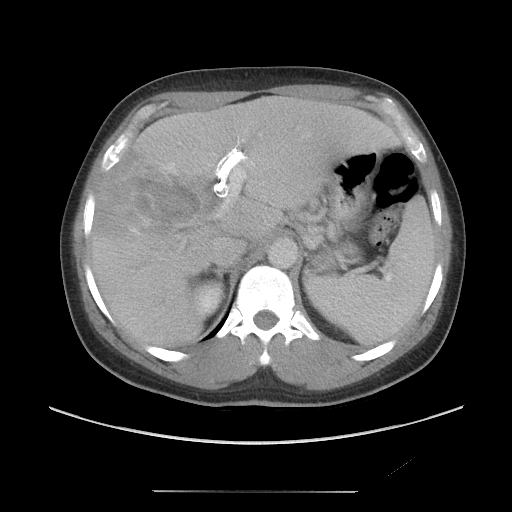
CT; 512x512
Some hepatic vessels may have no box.
<segmentation>
  <hepatic_vessel>(left=182, top=238, right=185, bottom=244), (left=132, top=230, right=140, bottom=235), (left=165, top=164, right=175, bottom=171), (left=244, top=176, right=245, bottom=178), (left=251, top=180, right=255, bottom=181)</hepatic_vessel>
  <liver_tumor>(left=95, top=152, right=211, bottom=234)</liver_tumor>
</segmentation>